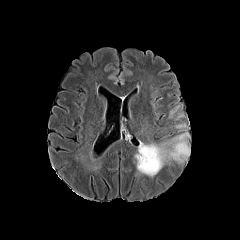
FLAIR MR image.
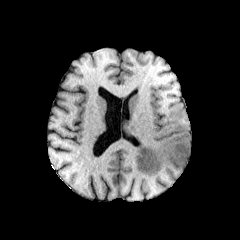
T1-weighted MRI.
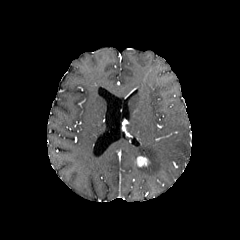
Post-contrast T1-weighted MRI.
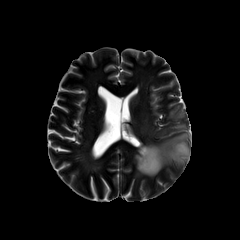
T2-weighted MRI of the same slice.
240x240 px | Head
The edema is at region(135, 133, 190, 175). The enhancing tumor is bounded by region(136, 157, 147, 166).